CT scan slice | 512x512 px
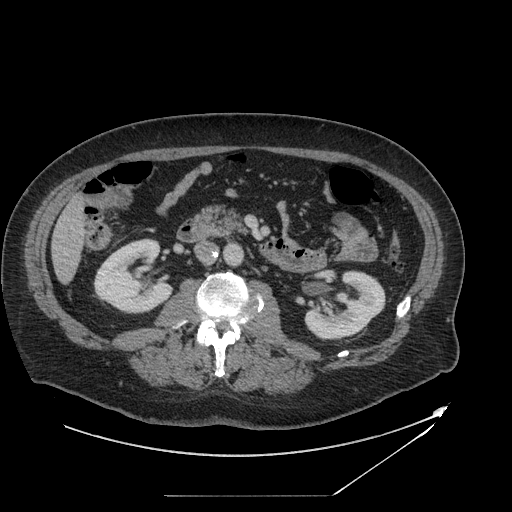

Findings:
* pancreas: (196, 204, 245, 232)